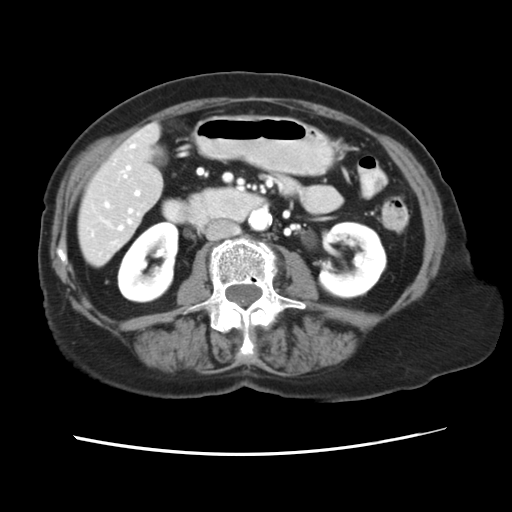

512x512 px | Liver | CT image
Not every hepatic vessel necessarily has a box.
Hepatic vessel: 91 231 93 235, 137 213 139 215, 127 220 131 223, 118 226 122 230, 113 241 119 245, 129 209 132 213, 127 145 134 149, 105 202 109 207, 120 166 130 177, 134 191 139 196.